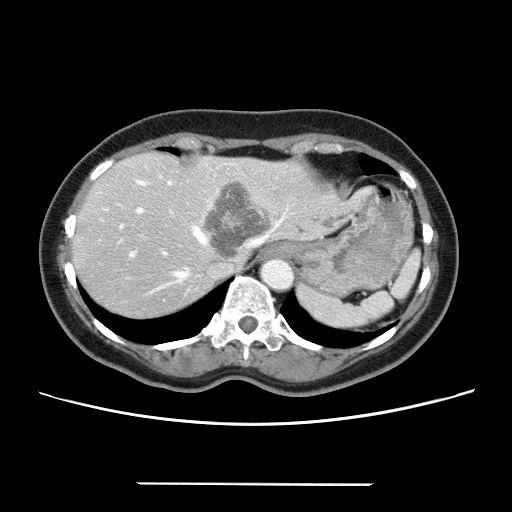 CT scan slice | Liver
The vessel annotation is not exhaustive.
• hepatic vessel: box(193, 227, 206, 242); box(130, 252, 133, 256); box(139, 182, 143, 183); box(137, 209, 141, 212); box(175, 272, 186, 279); box(250, 237, 265, 245)
• liver tumor: box(205, 185, 268, 256)